CT.
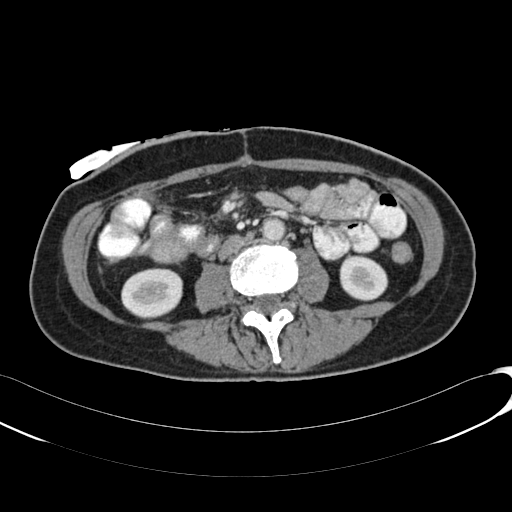

2 kidney regions appear at bbox=[122, 269, 181, 316]; bbox=[341, 257, 386, 299].